Image width 351 mm, Computed tomography 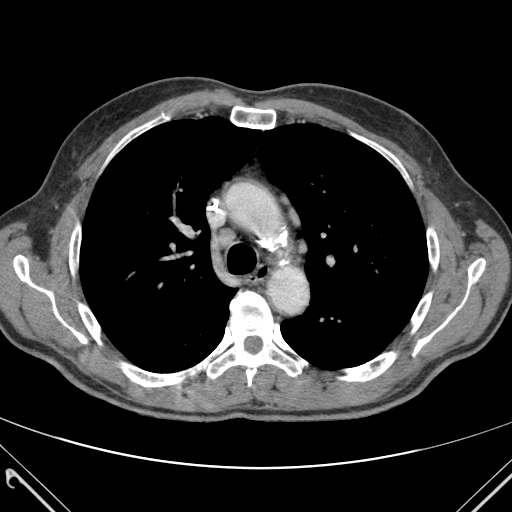

bone:
  - (413,292,467,355)
  - (14,255,86,343)
  - (340,352,395,381)
  - (427,228,439,268)
  - (231,106,276,129)
  - (79,304,101,344)
  - (107,113,169,160)
  - (411,293,431,332)
  - (352,134,407,177)
  - (69,225,80,273)
  - (468,258,485,288)
  - (187,291,307,386)
  - (121,363,186,386)
lung:
  - (80,116,428,372)